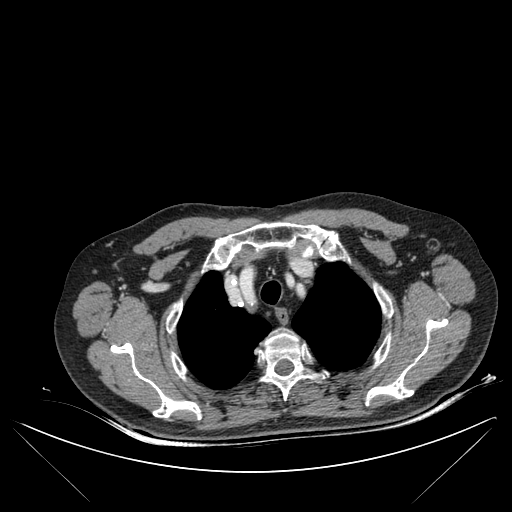 Chest; CT scan slice
lung: region(261, 281, 280, 303); region(177, 271, 270, 389); region(292, 262, 381, 370) | bone: region(111, 343, 201, 419); region(167, 301, 181, 332); region(374, 284, 393, 316); region(259, 332, 319, 399); region(365, 319, 447, 405); region(205, 222, 341, 269); region(375, 335, 390, 365); region(303, 246, 312, 256); region(171, 353, 186, 378)